CT; Abdomen

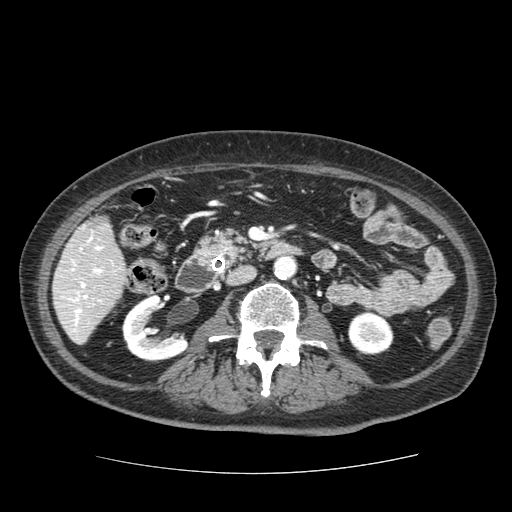
{"pancreas": ["region(199, 231, 253, 264)"]}